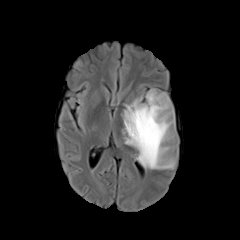
FLAIR magnetic resonance.
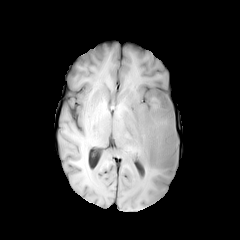
T1-weighted MRI of the same slice.
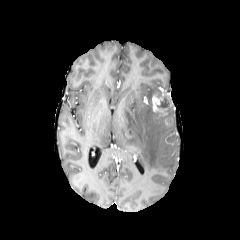
Post-contrast T1-weighted MRI.
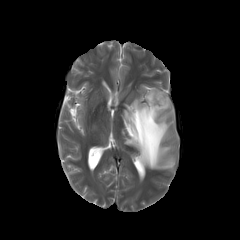
T2-weighted MRI.
Brain
non-enhancing_tumor_core:
  - 150 89 174 115
enhancing_tumor:
  - 152 96 159 111
edema:
  - 120 85 178 173